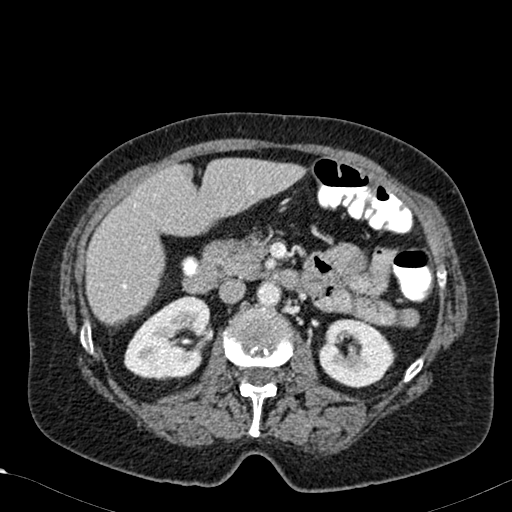
CT slice
2 kidney regions appear at (320, 320, 393, 387), (125, 297, 210, 378). The liver appears at (87, 160, 302, 322).